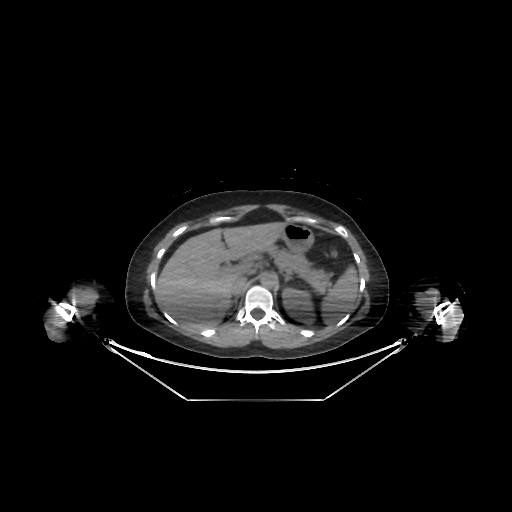

CT image; Image size 512x512
Annotated regions:
- kidney: {"x1": 282, "y1": 287, "x2": 316, "y2": 324}
- liver: {"x1": 154, "y1": 223, "x2": 285, "y2": 335}